T2-weighted magnetic resonance.
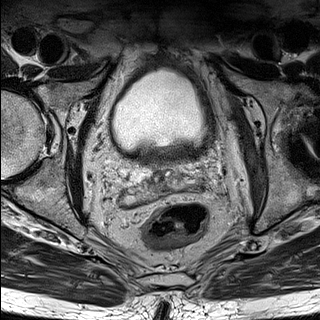
ADC MRI.
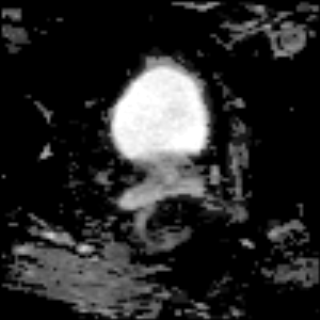
Pelvis, 320x320
<segmentation>
  <prostate_transition_zone>(x1=146, y1=149, x2=182, y2=162)</prostate_transition_zone>
</segmentation>